Slice 43 of 155
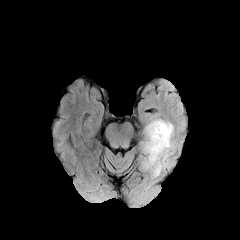
FLAIR MRI.
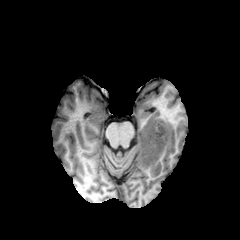
T1-weighted magnetic resonance.
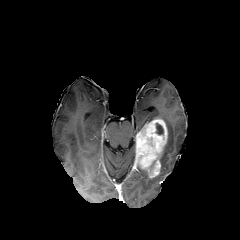
Post-contrast T1-weighted MR.
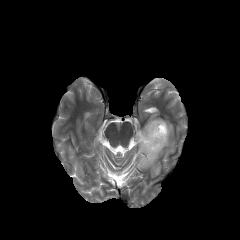
Same slice, T2-weighted MRI.
non-enhancing_tumor_core:
  - 156, 123, 163, 134
enhancing_tumor:
  - 135, 119, 167, 178
edema:
  - 159, 122, 173, 158